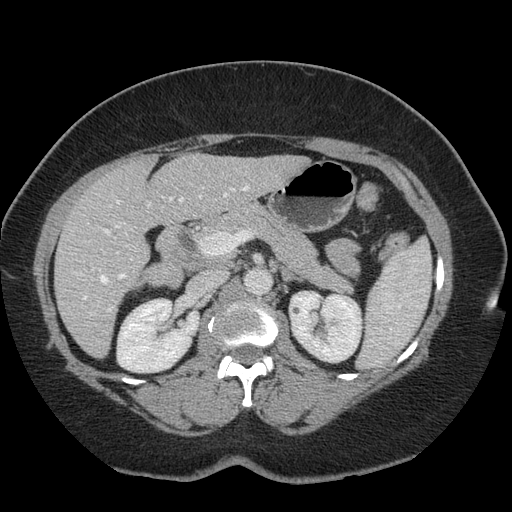

512x512 | CT
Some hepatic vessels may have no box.
partial: true
hepatic_vessel:
  # 15 of 17 shown
  - region(117, 200, 119, 203)
  - region(201, 236, 212, 255)
  - region(72, 272, 82, 275)
  - region(98, 227, 101, 229)
  - region(101, 275, 107, 283)
  - region(119, 274, 125, 278)
  - region(180, 198, 183, 202)
  - region(103, 230, 110, 234)
  - region(170, 198, 172, 200)
  - region(243, 186, 248, 190)
  - region(115, 223, 125, 228)
  - region(224, 194, 227, 196)
  - region(108, 308, 112, 311)
  - region(92, 268, 99, 270)
  - region(231, 188, 234, 191)